CT scan slice

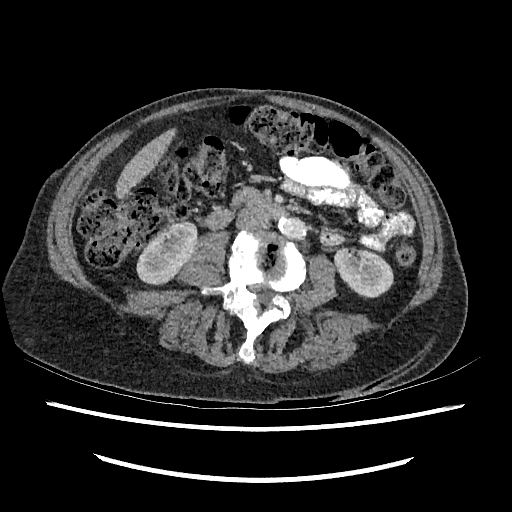 Kidney = (x1=137, y1=223, x2=195, y2=283), (x1=335, y1=251, x2=392, y2=296).
Liver = (x1=116, y1=128, x2=175, y2=197).